Field of view 351 mm wide, 1.00 mm slice spacing | CT scan slice
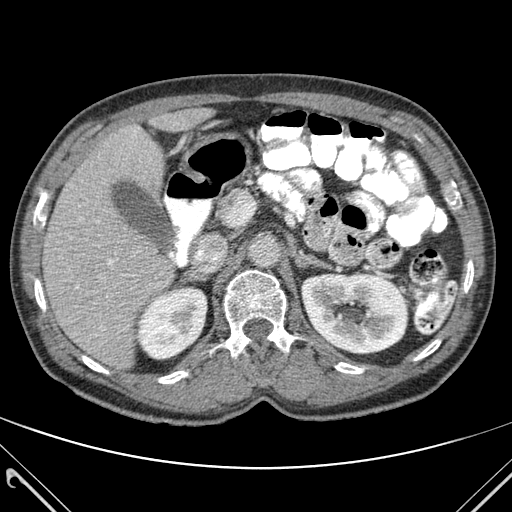 liver:
  - [43,126,172,369]
  - [154,108,209,131]
kidney:
  - [302,274,406,352]
  - [138,288,206,358]
bone:
  - [414,340,440,360]
  - [82,356,108,373]
  - [464,261,473,292]
  - [448,182,460,204]
  - [335,362,362,373]
  - [35,279,45,310]
  - [218,270,297,356]
  - [34,189,47,230]
  - [159,371,187,383]